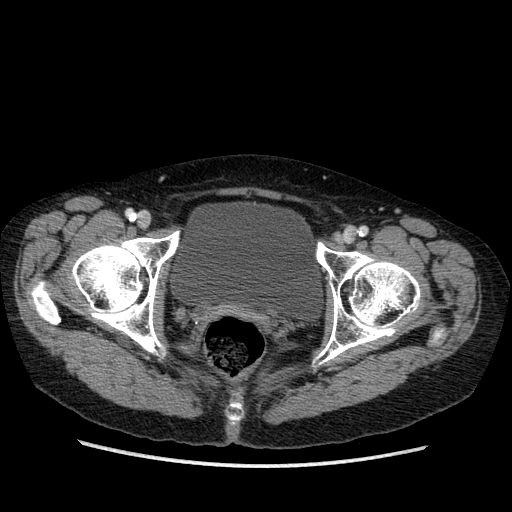

Pelvis; Computed tomography
urinary bladder: region(168, 201, 326, 324)